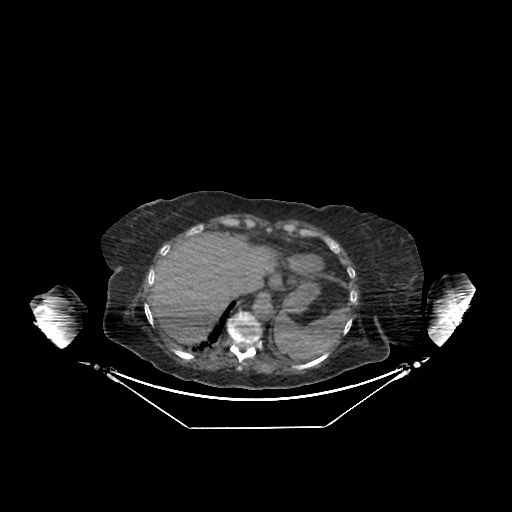

Image size 512x512 | CT slice
The liver is located at (151,229,278,351).